FLAIR MRI.
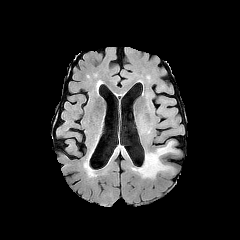
T1-weighted MRI.
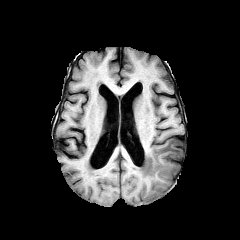
Post-contrast T1-weighted MR.
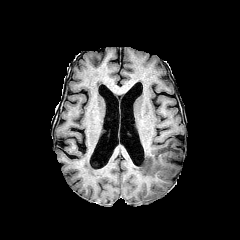
T2-weighted MR image.
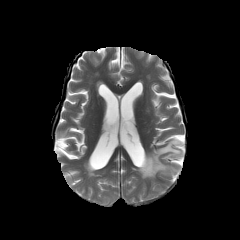
Brain
The edema is bounded by box=[131, 141, 179, 178].